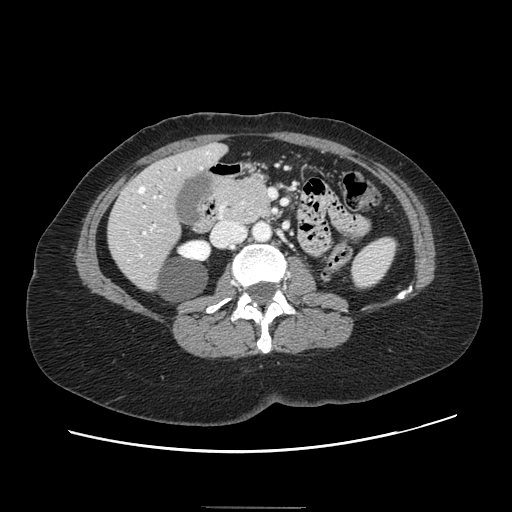
CT | Abdomen
The pancreas is bounded by 215, 177, 270, 223.